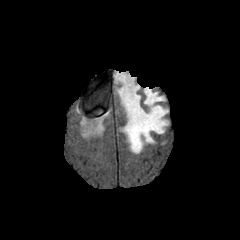
FLAIR MR image.
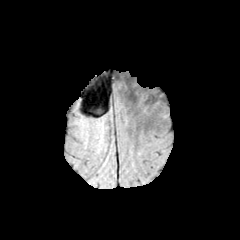
T1-weighted MRI of the same slice.
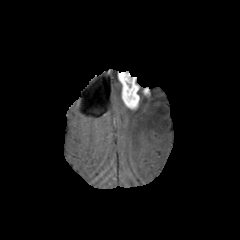
Same slice, post-contrast T1-weighted MRI.
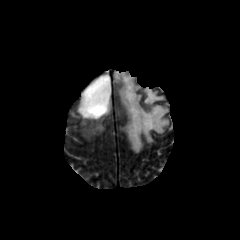
Same slice, T2-weighted MRI.
240x240 px
edema:
  - [x1=95, y1=120, x2=101, y2=129]
  - [x1=117, y1=84, x2=168, y2=153]
non-enhancing_tumor_core:
  - [x1=136, y1=86, x2=145, y2=100]
enhancing_tumor:
  - [x1=142, y1=88, x2=150, y2=96]
  - [x1=118, y1=72, x2=139, y2=109]